Slice 90/134 | 512x512 | CT slice | Abdomen
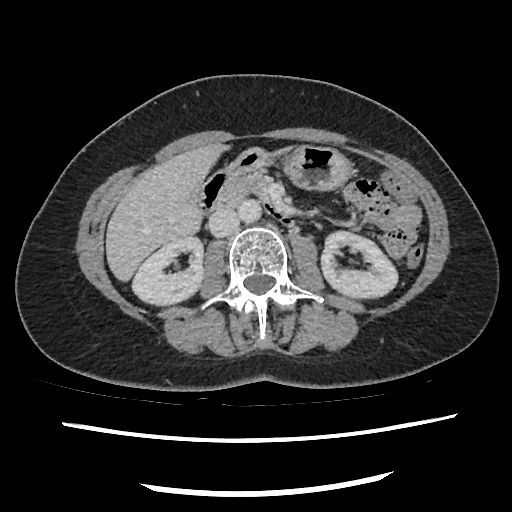

{"pancreas": ["(left=216, top=173, right=264, bottom=208)"]}